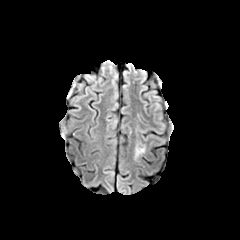
FLAIR MR image.
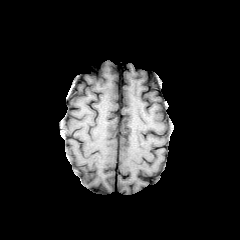
T1-weighted MRI.
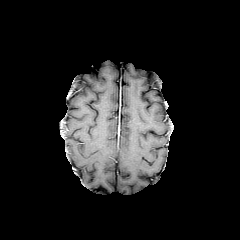
Post-contrast T1-weighted MR image.
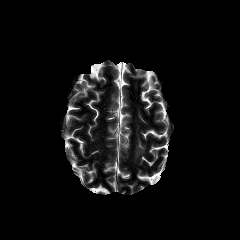
Same slice, T2-weighted MRI.
Brain. 240x240 px.
The edema appears at {"x1": 136, "y1": 145, "x2": 145, "y2": 156}.